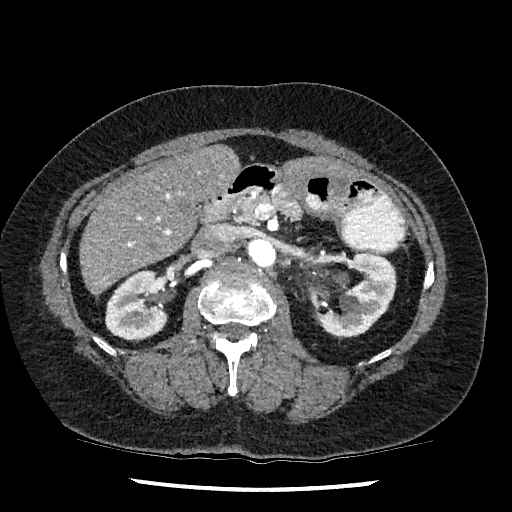

CT image

kidney:
  - region(106, 266, 176, 339)
  - region(312, 253, 395, 336)
liver:
  - region(288, 159, 359, 179)
  - region(79, 146, 239, 295)